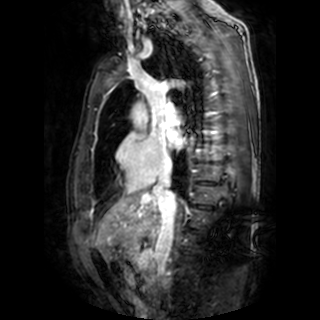

MRI slice | Cardiac
left_atrium:
  - [167, 130, 186, 149]